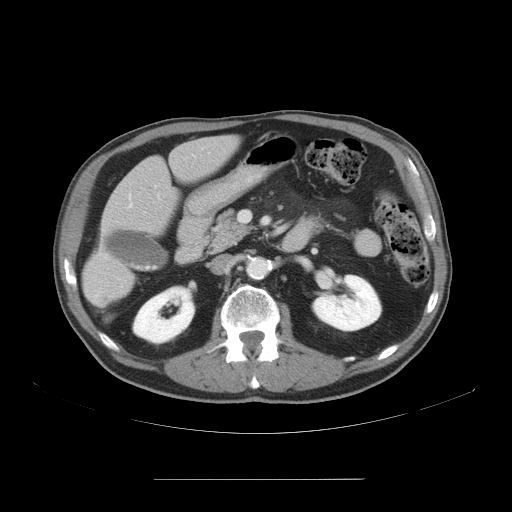

Liver, Computed tomography
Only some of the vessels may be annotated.
hepatic_vessel:
  - box=[129, 205, 132, 206]